FLAIR MRI.
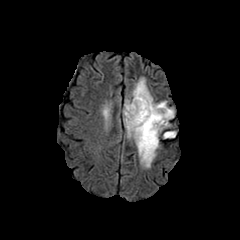
T1-weighted MR image.
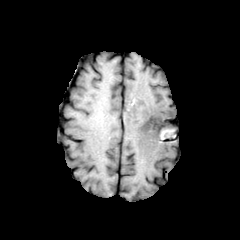
Post-contrast T1-weighted MR image.
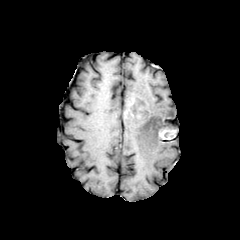
T2-weighted magnetic resonance.
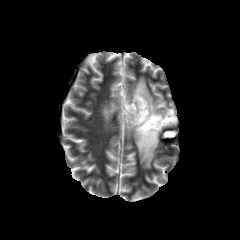
Brain
The edema is bounded by [x1=122, y1=77, x2=176, y2=168]. 2 non-enhancing tumor core regions are bounded by [x1=138, y1=100, x2=171, y2=131], [x1=123, y1=97, x2=136, y2=119].